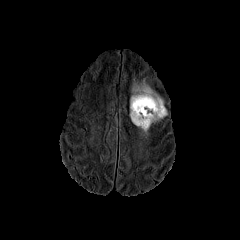
FLAIR MR.
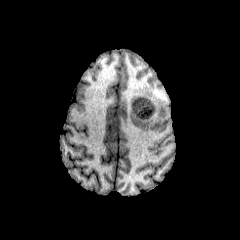
T1-weighted magnetic resonance.
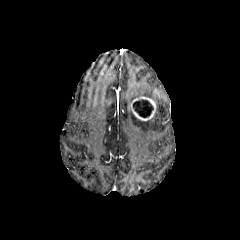
Post-contrast T1-weighted MR.
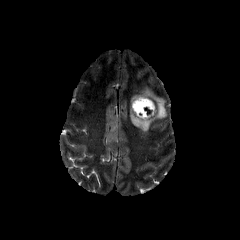
T2-weighted MR.
240x240 px. Head.
Enhancing tumor — 131, 96, 155, 120.
Edema — 130, 83, 167, 132.
Non-enhancing tumor core — 133, 98, 153, 117.